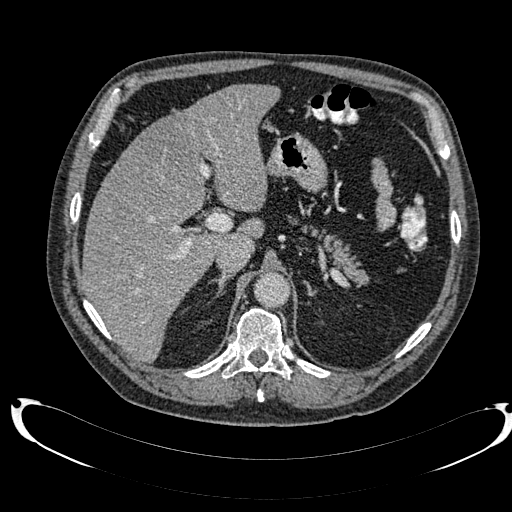
CT | 512x512
Liver at rect(81, 85, 280, 362); rect(239, 218, 264, 237).
Hepatic lesion at rect(137, 117, 191, 174).